FLAIR MR.
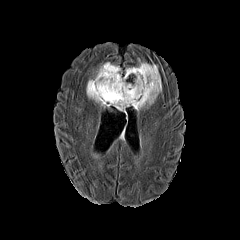
T1-weighted MRI.
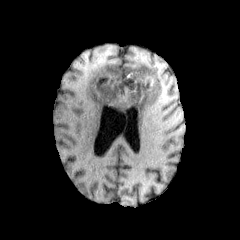
Post-contrast T1-weighted MR.
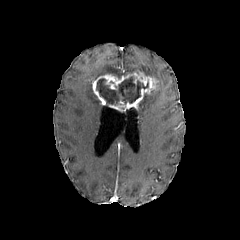
T2-weighted magnetic resonance.
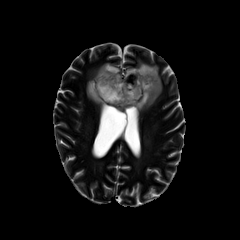
240x240 px | Head
Findings:
- edema: (x1=86, y1=62, x2=122, y2=103), (x1=126, y1=59, x2=162, y2=114)
- enhancing tumor: (x1=104, y1=70, x2=159, y2=111), (x1=92, y1=80, x2=105, y2=104)
- non-enhancing tumor core: (x1=96, y1=76, x2=148, y2=106)